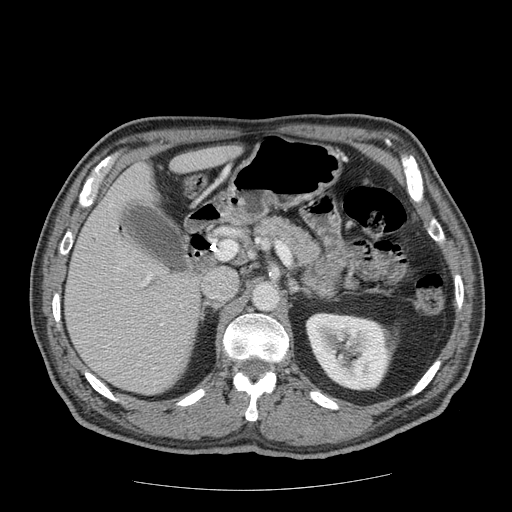
CT scan slice
Annotated regions:
• pancreas: (left=251, top=214, right=324, bottom=272), (left=341, top=278, right=362, bottom=293)